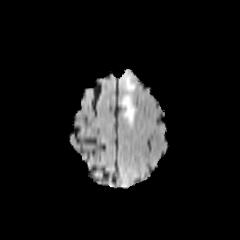
FLAIR MR image.
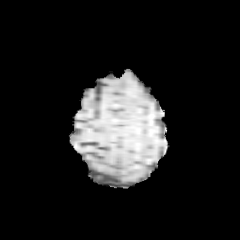
T1-weighted magnetic resonance.
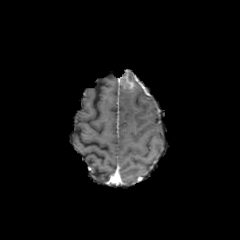
Same slice, post-contrast T1-weighted magnetic resonance.
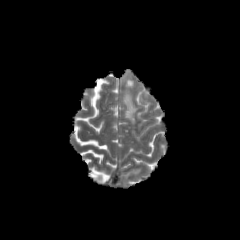
Same slice, T2-weighted MR.
Brain.
enhancing_tumor:
  - 120 73 134 92
edema:
  - 121 90 138 123